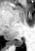

35x51 px | MRI
The posterior hippocampus lies within x1=13 y1=40 x2=22 y2=46.